Heart | MRI slice | Slice 64/100

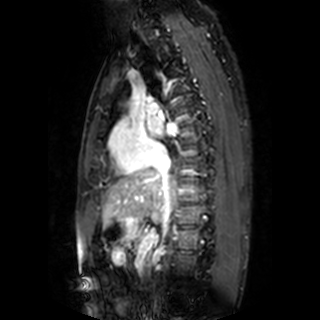 Segmented structures:
* left atrium: box=[146, 117, 176, 137]